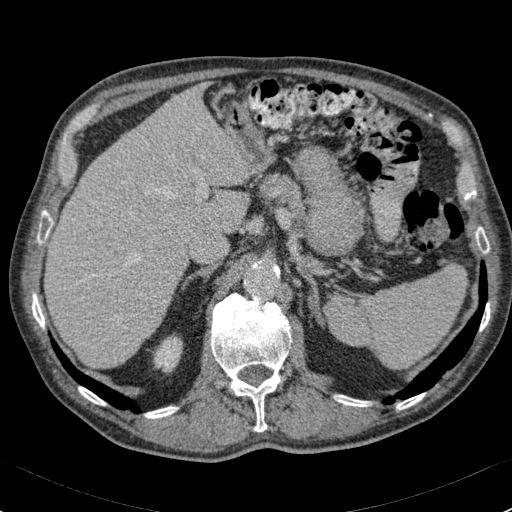 CT image; Liver
liver: l=45, t=85, r=249, b=367 | kidney: l=155, t=338, r=181, b=370